CT scan slice, Abdomen

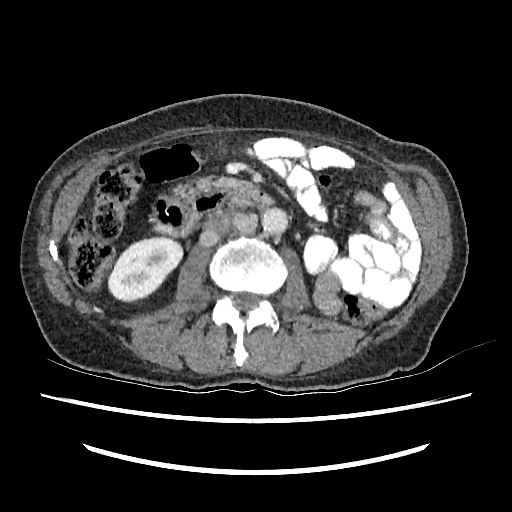 The kidney lies within <bbox>109, 238, 182, 299</bbox>.